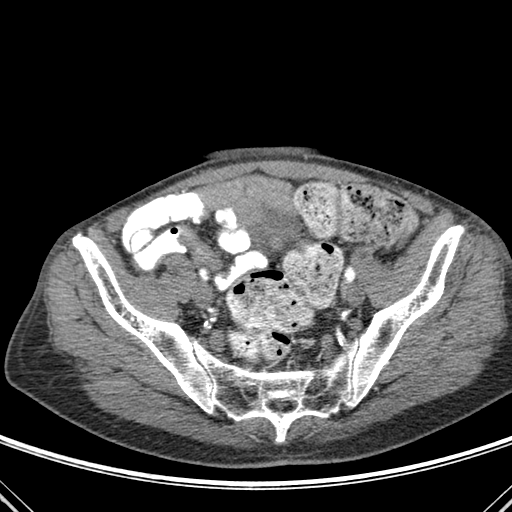
CT image

Bone = x1=72 y1=225 x2=464 y2=442.